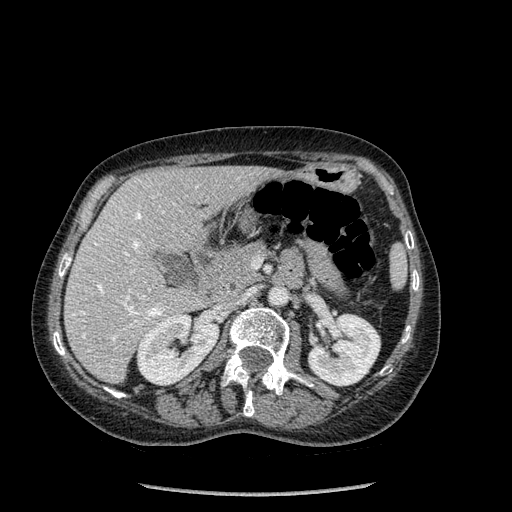 Liver | CT slice
Kidney — left=309, top=310, right=379, bottom=385; left=137, top=314, right=218, bottom=384.
Bone — left=53, top=331, right=64, bottom=355; left=402, top=325, right=410, bottom=343; left=104, top=387, right=125, bottom=398; left=405, top=231, right=413, bottom=249; left=222, top=307, right=312, bottom=416; left=58, top=256, right=71, bottom=277; left=411, top=270, right=419, bottom=290.
Liver — left=64, top=166, right=281, bottom=383.